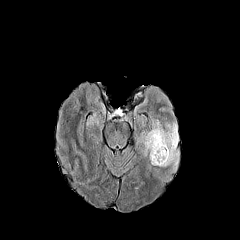
FLAIR MR image.
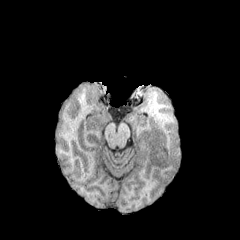
T1-weighted MR of the same slice.
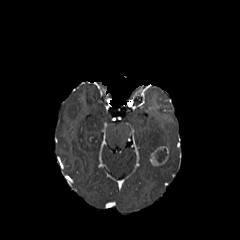
Post-contrast T1-weighted MR of the same slice.
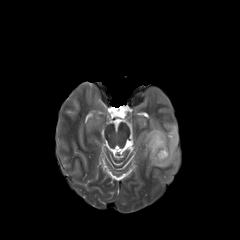
T2-weighted MR image.
non-enhancing tumor core: 156, 148, 167, 163 | enhancing tumor: 150, 146, 169, 165 | edema: 139, 119, 178, 168